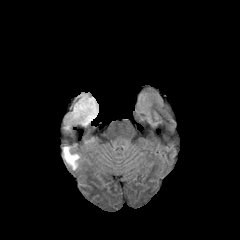
FLAIR magnetic resonance.
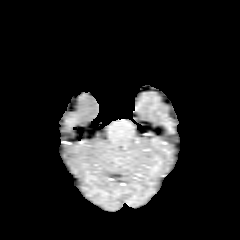
T1-weighted MR.
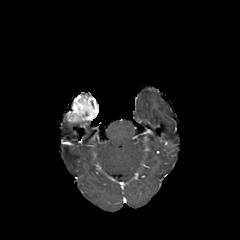
Post-contrast T1-weighted MRI.
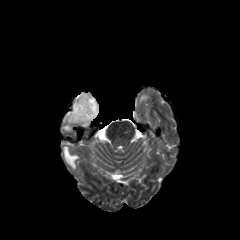
T2-weighted MR image.
Brain
<segmentation>
  <edema>(x1=63, y1=147, x2=79, y2=169)</edema>
  <enhancing_tumor>(x1=66, y1=93, x2=98, y2=125)</enhancing_tumor>
</segmentation>